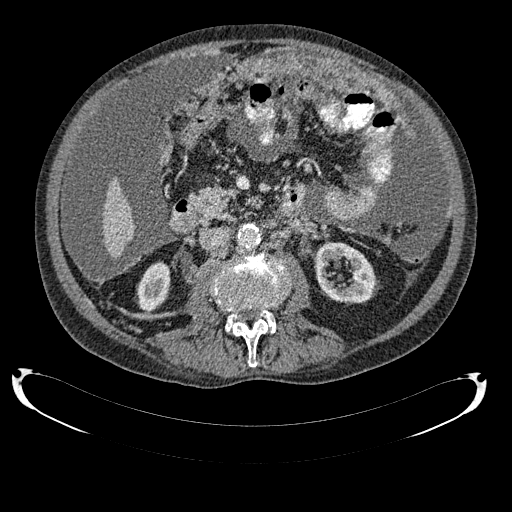
512x512 px | CT slice
<segmentation>
  <kidney>(138,262,169,311), (315,242,374,302)</kidney>
  <liver>(104,176,133,257)</liver>
</segmentation>